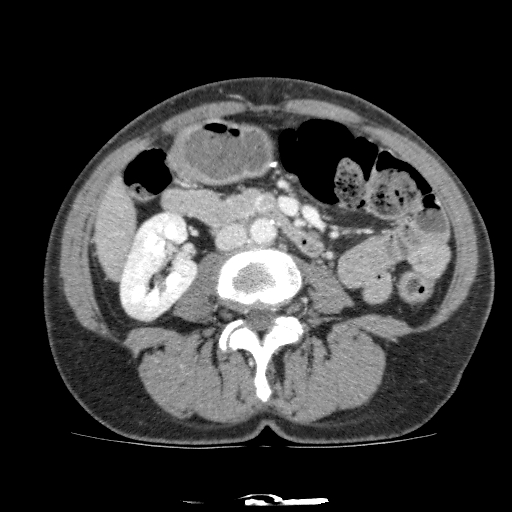

512x512 px, CT scan slice
Kidney at {"x1": 121, "y1": 213, "x2": 196, "y2": 318}.
Liver at {"x1": 93, "y1": 175, "x2": 138, "y2": 283}.